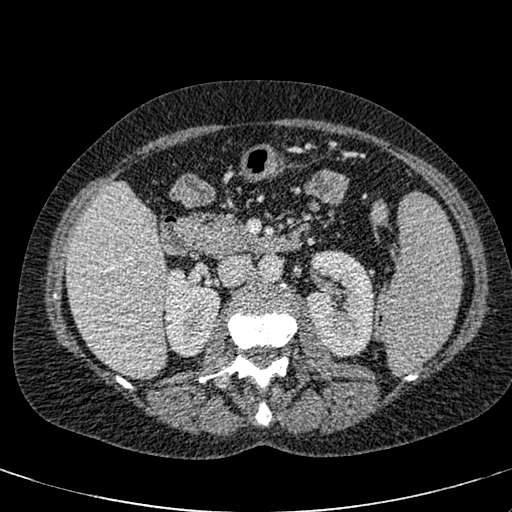

CT image | Liver | Image size 512x512

2 kidney regions are bounded by <bbox>307, 251, 373, 356</bbox>, <bbox>165, 269, 219, 354</bbox>. The liver appears at <bbox>66, 183, 167, 379</bbox>.